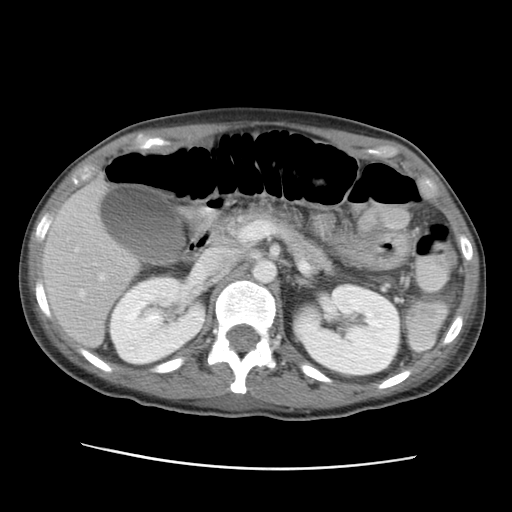 CT, Liver

2 kidney regions are bounded by <box>294,284,399,374</box>, <box>111,278,204,363</box>. The liver is at <box>43,179,139,346</box>.